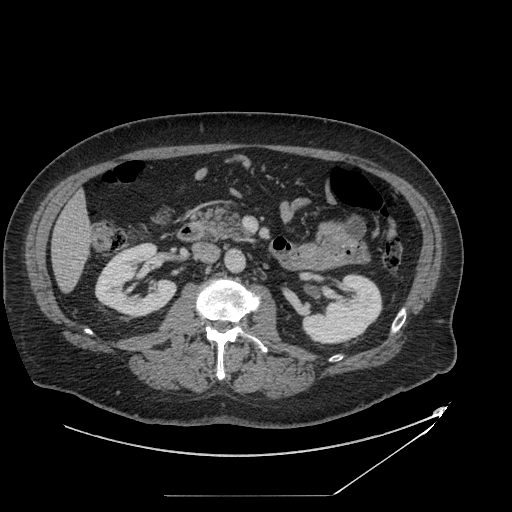

CT. Findings:
- pancreas: <bbox>191, 207, 251, 240</bbox>